CT image. Pelvis. 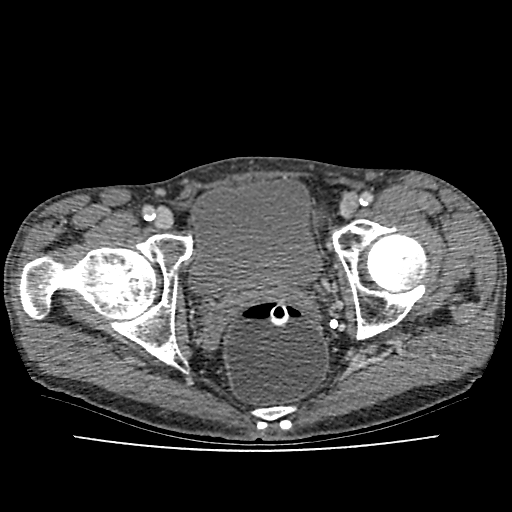

Urinary bladder = l=187, t=178, r=322, b=298.